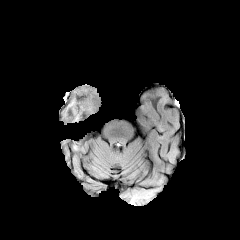
FLAIR magnetic resonance.
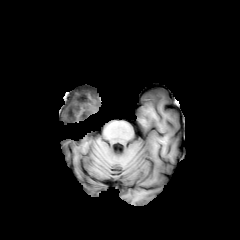
T1-weighted MR image of the same slice.
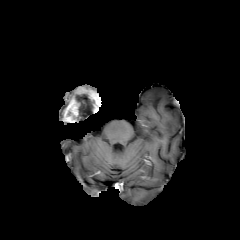
Same slice, post-contrast T1-weighted MR.
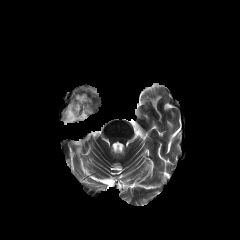
Same slice, T2-weighted magnetic resonance.
Image size 240x240
Enhancing tumor: bounding box (64,102,79,120).
Edema: bounding box (74,88,93,115).
Non-enhancing tumor core: bounding box (92,94,99,112), (77,104,83,119), (86,90,95,101).